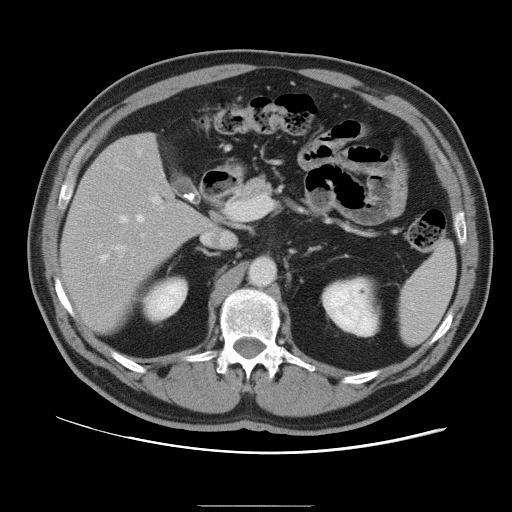
Liver, CT scan slice
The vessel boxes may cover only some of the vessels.
13 hepatic vessel regions are bounded by box(138, 150, 141, 155); box(152, 195, 163, 209); box(120, 216, 127, 222); box(100, 254, 108, 262); box(132, 253, 133, 254); box(141, 234, 144, 236); box(159, 233, 161, 234); box(136, 215, 144, 221); box(126, 168, 128, 169); box(98, 244, 101, 246); box(115, 245, 125, 255); box(187, 220, 189, 221); box(116, 165, 123, 167).